FLAIR MR image.
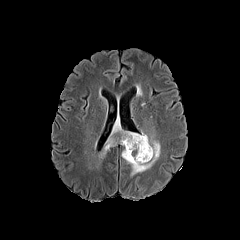
T1-weighted magnetic resonance.
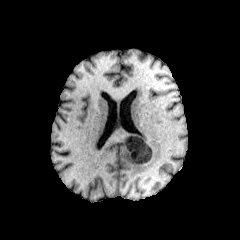
Post-contrast T1-weighted magnetic resonance.
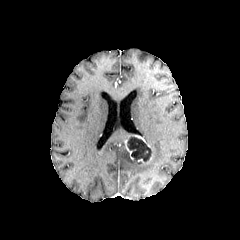
T2-weighted MR.
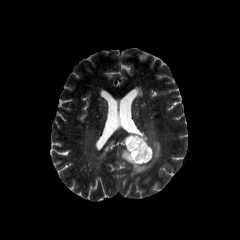
240x240 | Brain
Edema — rect(121, 128, 160, 176); rect(101, 138, 115, 156).
Non-enhancing tumor core — rect(124, 135, 151, 164).